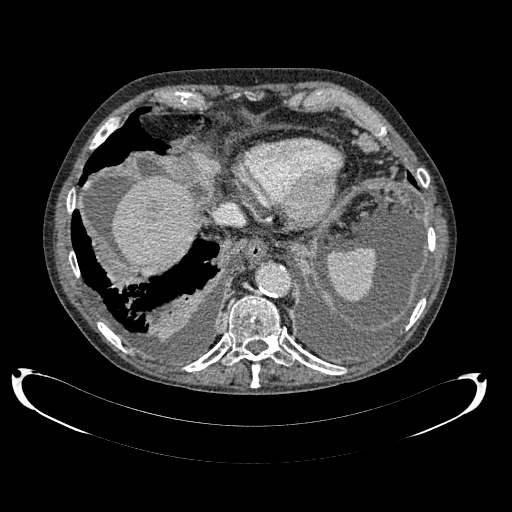
CT scan slice

The hepatic lesion is at box(140, 201, 161, 222). The liver is bounded by box(112, 176, 198, 272).